FLAIR MR image.
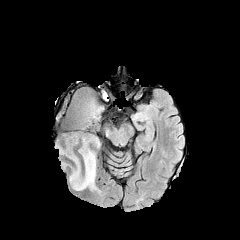
T1-weighted magnetic resonance.
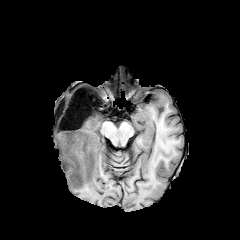
Post-contrast T1-weighted magnetic resonance.
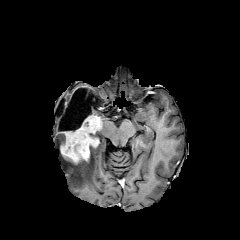
T2-weighted MR image.
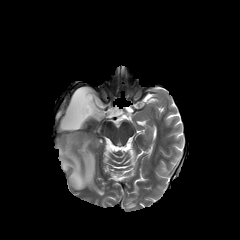
Head, 240x240
* edema: x1=62, y1=146, x2=98, y2=190
* non-enhancing tumor core: x1=74, y1=96, x2=99, y2=119; x1=72, y1=126, x2=95, y2=150
* enhancing tumor: x1=79, y1=112, x2=100, y2=133; x1=60, y1=131, x2=98, y2=163